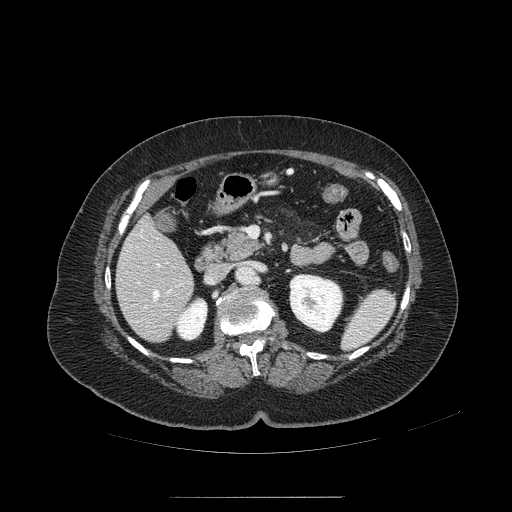

512x512 px; CT slice; Abdomen
{
  "pancreas": [
    "bbox=[222, 229, 260, 261]"
  ]
}